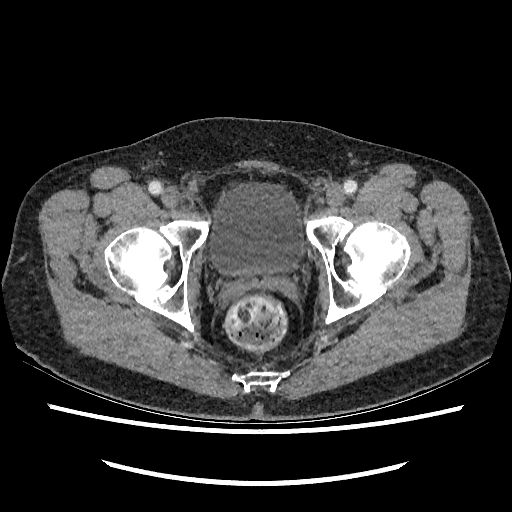

512x512 | Computed tomography
The urinary bladder is at region(208, 182, 310, 276).